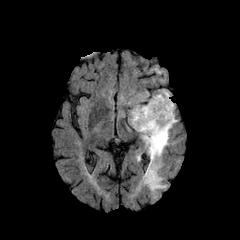
FLAIR MRI.
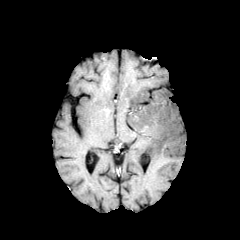
T1-weighted MR image.
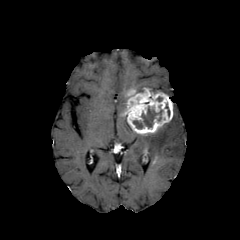
Post-contrast T1-weighted MRI.
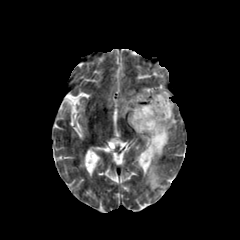
T2-weighted MR of the same slice.
240x240. Head.
The enhancing tumor appears at l=124, t=89, r=173, b=134. 2 non-enhancing tumor core regions are bounded by l=142, t=109, r=155, b=128; l=133, t=120, r=142, b=128. The edema is located at l=141, t=114, r=177, b=189.